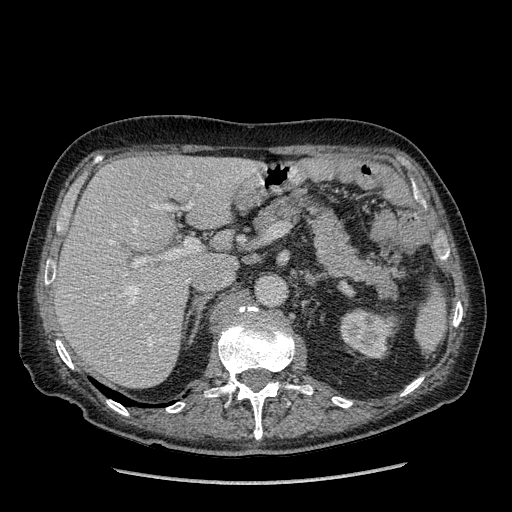

CT image
The liver is at 55, 155, 257, 387. The kidney is bounded by 340, 309, 395, 357.